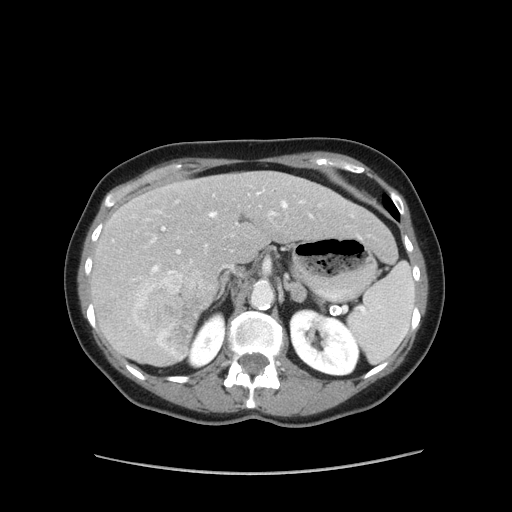
Liver | CT slice

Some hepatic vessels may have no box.
Annotated regions:
• hepatic vessel: box(258, 192, 261, 193); box(205, 244, 206, 247); box(177, 250, 179, 252); box(222, 264, 232, 267); box(281, 202, 286, 207); box(268, 211, 275, 219); box(151, 234, 156, 241); box(210, 212, 216, 216); box(176, 200, 177, 202); box(301, 201, 303, 202); box(162, 227, 165, 230)
• liver tumor: box(130, 265, 216, 358)